FLAIR MRI.
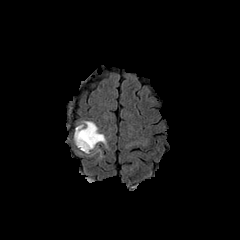
T1-weighted magnetic resonance.
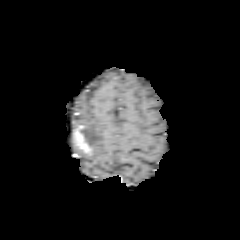
Post-contrast T1-weighted MR.
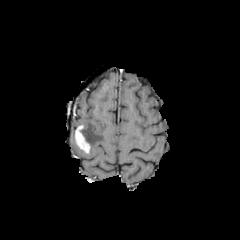
T2-weighted MRI.
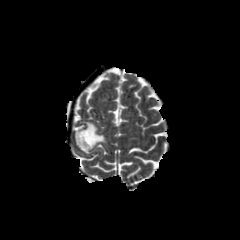
Image size 240x240; Brain
<segmentation>
  <enhancing_tumor><box>75,125,90,153</box></enhancing_tumor>
  <edema><box>82,121,106,153</box></edema>
  <non-enhancing_tumor_core><box>81,130,93,147</box></non-enhancing_tumor_core>
</segmentation>